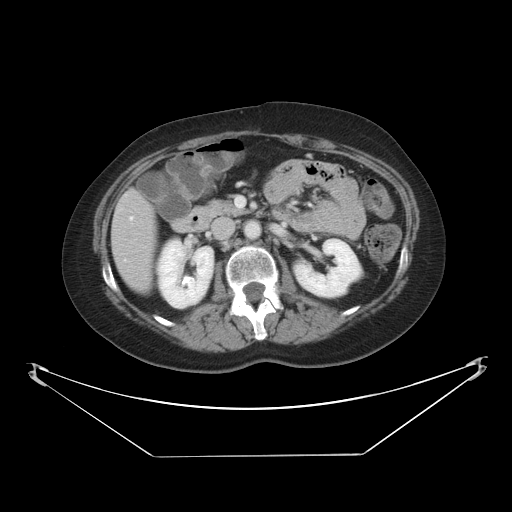
CT
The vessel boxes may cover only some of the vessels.
Hepatic vessel: bounding box <bbox>130, 216, 132, 219</bbox>.